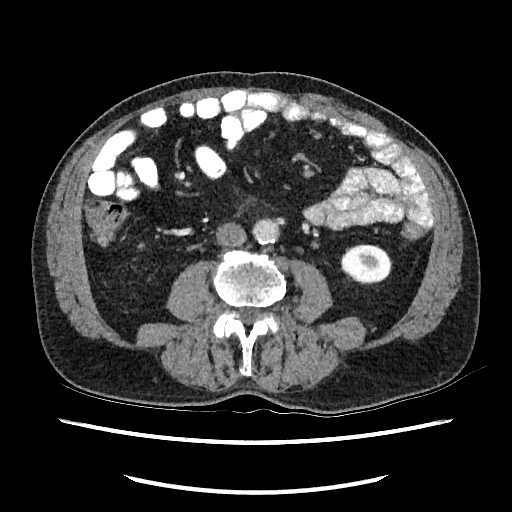 Abdomen, CT image

Kidney — x1=341, y1=245, x2=391, y2=283.